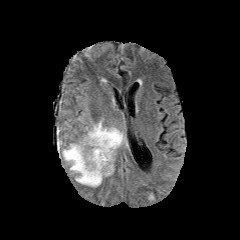
FLAIR MRI.
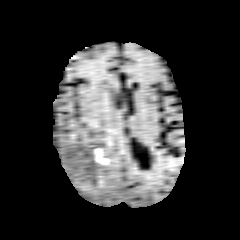
T1-weighted MR.
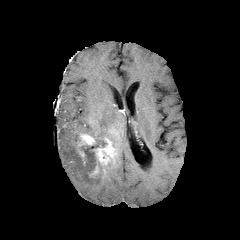
Post-contrast T1-weighted MR.
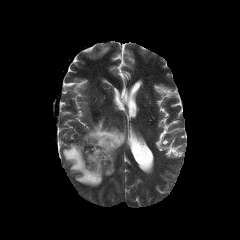
T2-weighted magnetic resonance.
Head
<segmentation>
  <enhancing_tumor>(82, 134, 94, 144), (96, 138, 116, 164)</enhancing_tumor>
  <non-enhancing_tumor_core>(104, 133, 122, 145)</non-enhancing_tumor_core>
  <edema>(61, 119, 125, 187)</edema>
</segmentation>